Slice index 101 | Field of view 240x240 mm | Brain
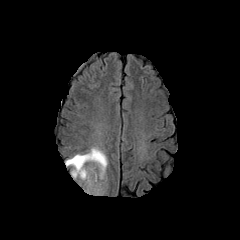
FLAIR magnetic resonance.
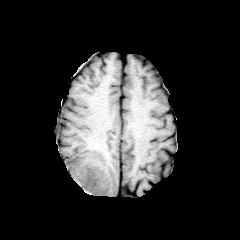
Same slice, T1-weighted MRI.
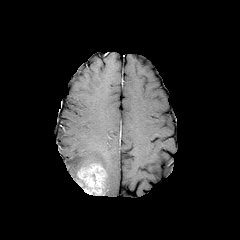
Same slice, post-contrast T1-weighted MR image.
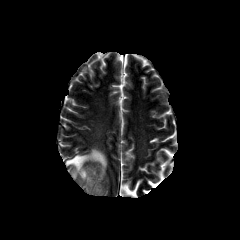
T2-weighted MRI.
The enhancing tumor is bounded by bbox(76, 164, 105, 195). The edema is at bbox(65, 147, 107, 178).